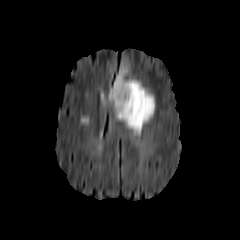
FLAIR magnetic resonance.
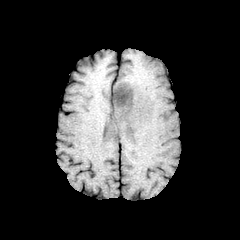
T1-weighted MRI of the same slice.
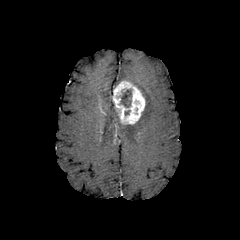
Post-contrast T1-weighted MR image.
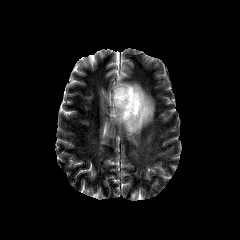
T2-weighted MR image.
Brain, 240x240
<segmentation>
  <enhancing_tumor>box(111, 81, 145, 124)</enhancing_tumor>
  <non-enhancing_tumor_core>box(121, 89, 131, 107)</non-enhancing_tumor_core>
  <edema>box(113, 66, 127, 89); box(112, 80, 155, 135)</edema>
</segmentation>